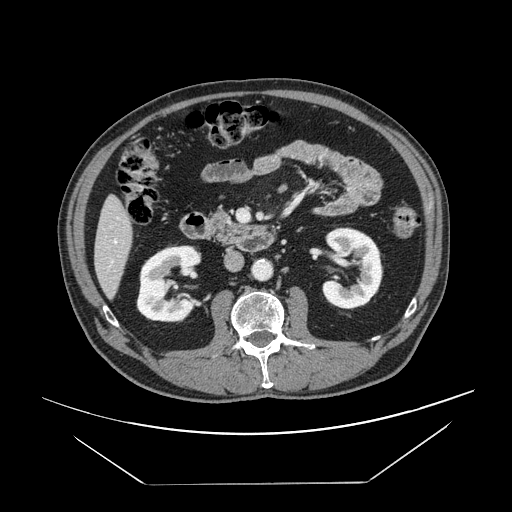 512x512 px. CT. Pancreas at x1=205 y1=209 x2=232 y2=243.